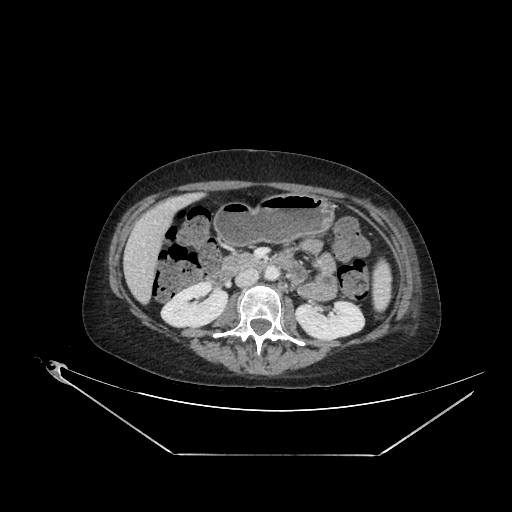
Image size 512x512; Abdomen; CT slice

Kidney — region(161, 282, 227, 326); region(296, 302, 363, 339).
Liver — region(121, 192, 199, 304).